Slice 65/155 | 240x240 px | Field of view 240 mm wide, 1.00 mm slice spacing
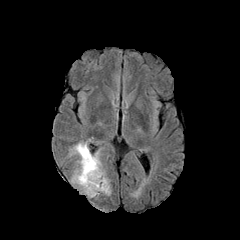
FLAIR MRI.
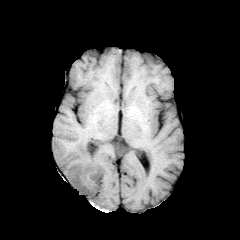
Same slice, T1-weighted magnetic resonance.
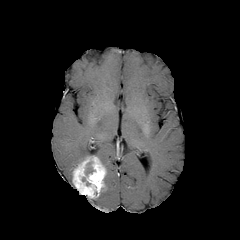
Post-contrast T1-weighted magnetic resonance of the same slice.
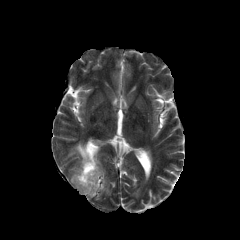
T2-weighted MR image of the same slice.
Annotated regions:
• edema: box(103, 177, 110, 194); box(69, 141, 89, 163)
• enhancing tumor: box(72, 155, 105, 198)